Slice 476 of 677 | CT slice | Abdomen

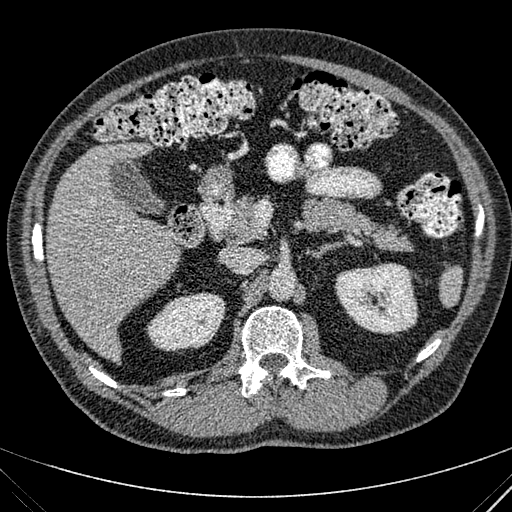 <segmentation>
  <kidney>x1=148, y1=293, x2=224, y2=350; x1=335, y1=263, x2=417, y2=333</kidney>
  <liver>x1=46, y1=143, x2=179, y2=361</liver>
</segmentation>